FLAIR MRI.
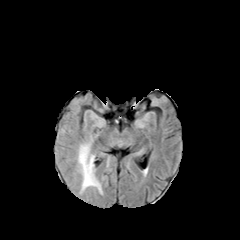
T1-weighted magnetic resonance.
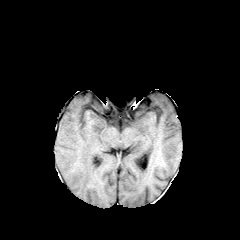
Post-contrast T1-weighted magnetic resonance.
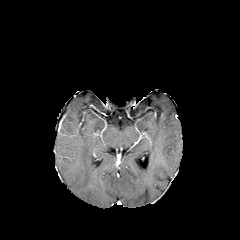
T2-weighted MR image.
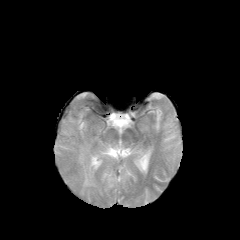
Edema: bounding box (x1=77, y1=144, x2=101, y2=193).